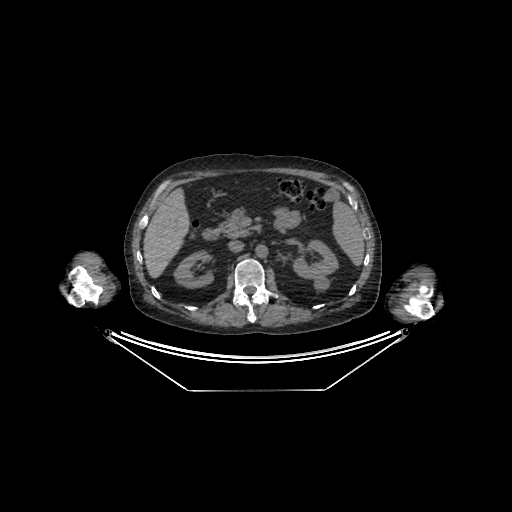

Computed tomography
2 kidney regions are located at region(293, 240, 338, 290); region(173, 250, 213, 288). The liver is at region(143, 188, 189, 277).